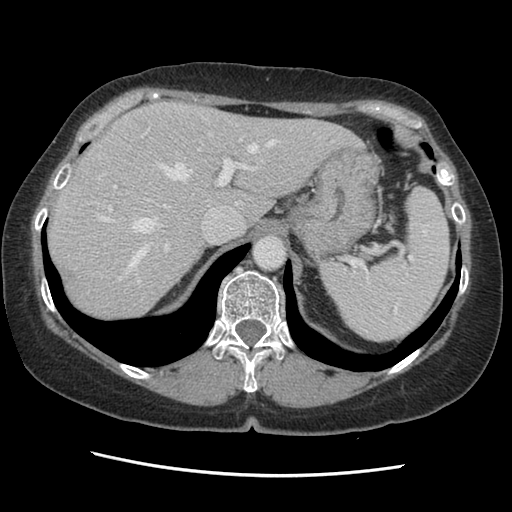
CT scan slice

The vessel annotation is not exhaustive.
Findings:
• hepatic vessel (most prominent 15 of 17): l=133, t=217, r=159, b=231; l=248, t=144, r=257, b=151; l=267, t=140, r=275, b=145; l=137, t=278, r=139, b=283; l=142, t=134, r=144, b=136; l=209, t=132, r=211, b=135; l=164, t=243, r=168, b=250; l=147, t=199, r=151, b=200; l=162, t=204, r=169, b=208; l=108, t=205, r=111, b=211; l=128, t=246, r=147, b=270; l=160, t=163, r=191, b=179; l=99, t=216, r=111, b=221; l=113, t=185, r=116, b=187; l=218, t=159, r=253, b=185